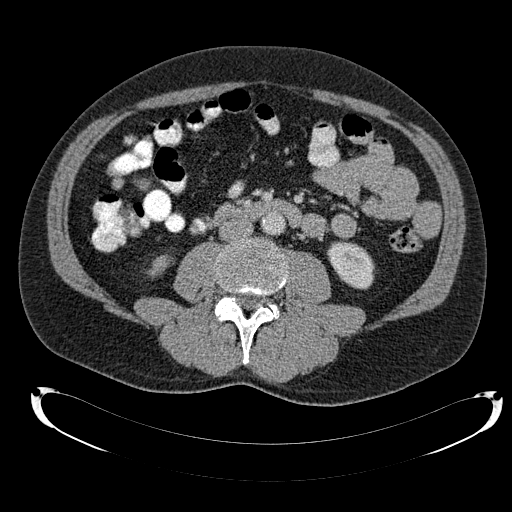

Abdomen. 512x512. CT image.

kidney:
  - x1=152, y1=260, x2=165, y2=273
  - x1=328, y1=243, x2=373, y2=287